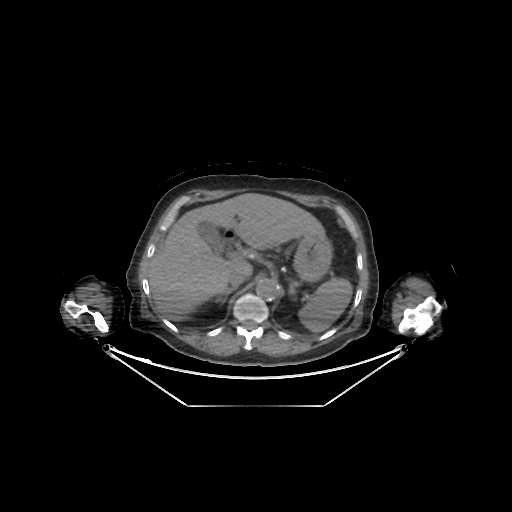 CT scan slice
{"liver": ["<box>148,194,324,319</box>"], "bone": ["<box>399,297,441,334</box>", "<box>143,279,148,294</box>", "<box>208,328,221,335</box>", "<box>355,290,361,306</box>", "<box>357,255,362,269</box>", "<box>234,295,267,349</box>", "<box>279,332,290,338</box>", "<box>320,330,335,339</box>", "<box>164,320,177,331</box>", "<box>65,301,108,332</box>"]}